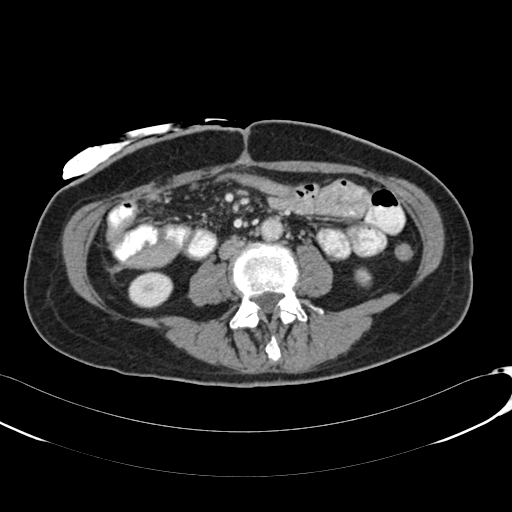
CT image; Abdomen
Kidney at <box>130,273,171,306</box>.